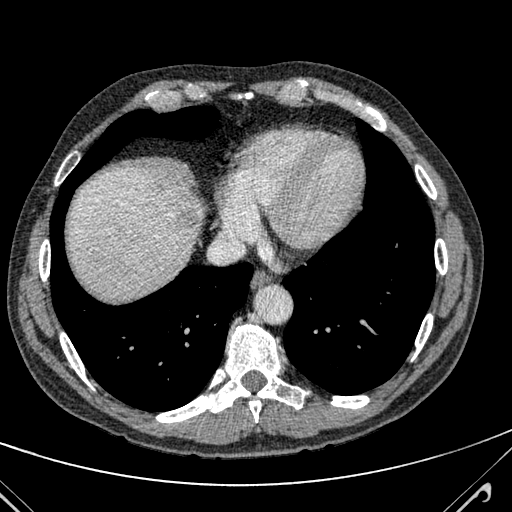 CT scan slice
hepatic lesion: [177,207,197,227] | liver: [67,165,204,297]